CT; Slice 39 of 59; Abdomen 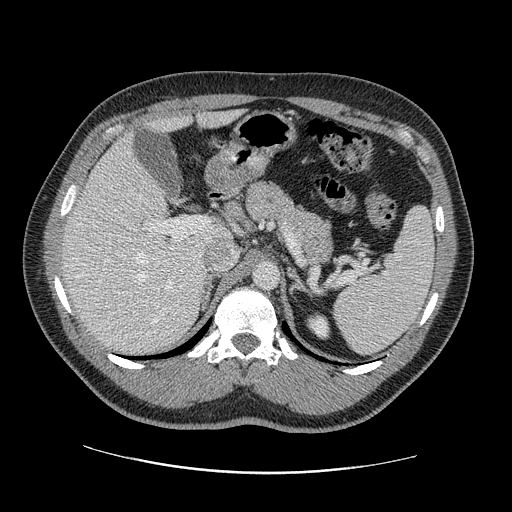

Segmented structures:
- pancreas: x1=245 y1=180 x2=334 y2=266